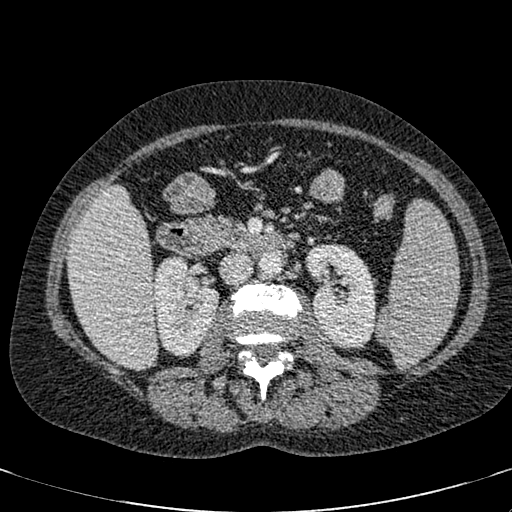
CT scan slice; Abdomen

{"kidney": ["<box>306,245,375,347</box>", "<box>154,257,218,355</box>"], "liver": ["<box>68,186,156,368</box>"]}